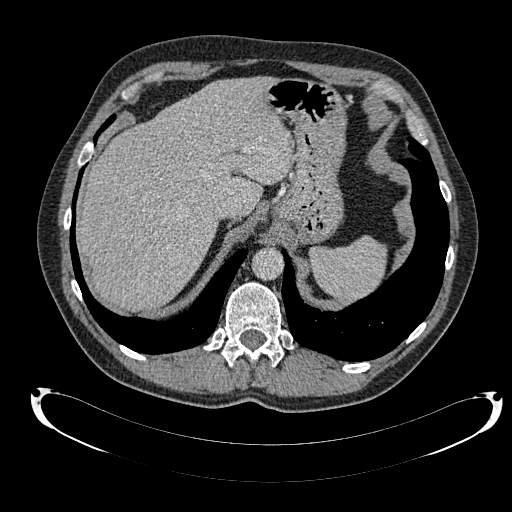
CT scan slice
liver: 80,77,293,310